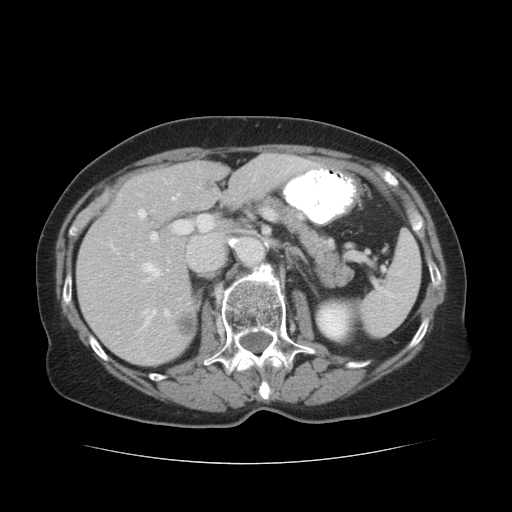 Computed tomography; 512x512 px
<segmentation>
  <focal_liver_lesion>box=[206, 179, 213, 188]; box=[175, 311, 193, 334]</focal_liver_lesion>
  <bone>box=[88, 334, 107, 360]; box=[149, 374, 165, 380]; box=[69, 223, 79, 235]; box=[63, 272, 71, 306]; box=[410, 317, 429, 347]; box=[383, 171, 397, 186]; box=[209, 265, 314, 399]; box=[427, 257, 441, 290]</bone>
  <liver>box=[76, 153, 309, 364]</liver>
  <kidney>box=[319, 306, 347, 340]</kidney>
</segmentation>